Slice 41 of 155
FLAIR magnetic resonance.
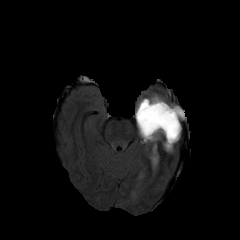
T1-weighted magnetic resonance.
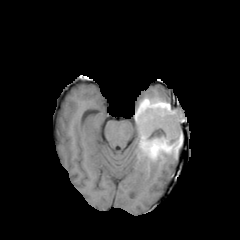
Post-contrast T1-weighted MR image.
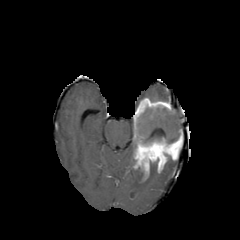
T2-weighted MR image.
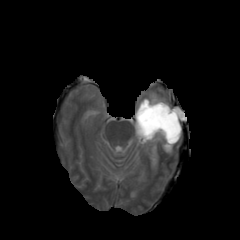
edema:
  - 176, 115, 185, 128
  - 148, 94, 166, 101
non-enhancing_tumor_core:
  - 136, 106, 183, 143
  - 137, 156, 150, 168
enhancing_tumor:
  - 134, 98, 174, 122
  - 135, 129, 181, 163